Slice 47 of 85. CT image. Abdomen.

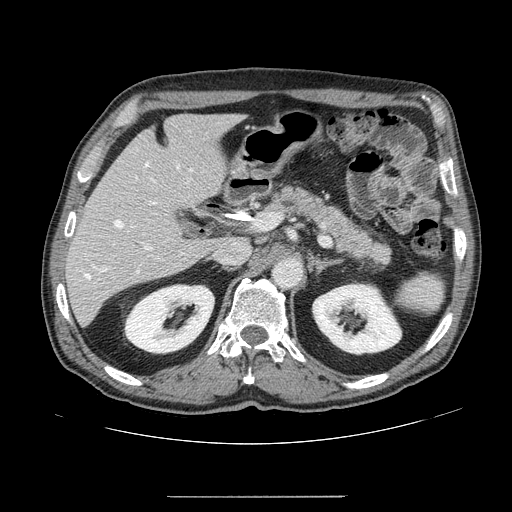 The pancreas lies within rect(261, 183, 395, 276).